Slice 104 of 155 | Brain
FLAIR magnetic resonance.
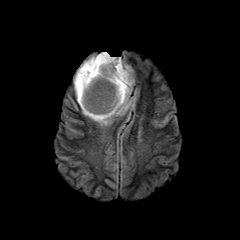
T1-weighted MRI.
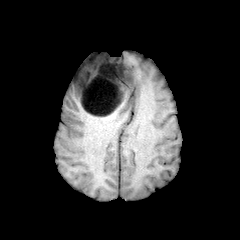
Post-contrast T1-weighted MR.
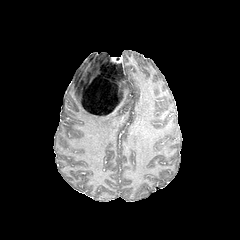
T2-weighted MR image.
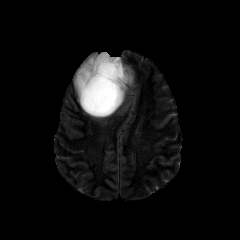
non-enhancing_tumor_core:
  - (82, 55, 130, 116)
enhancing_tumor:
  - (110, 57, 125, 67)
edema:
  - (73, 52, 134, 124)